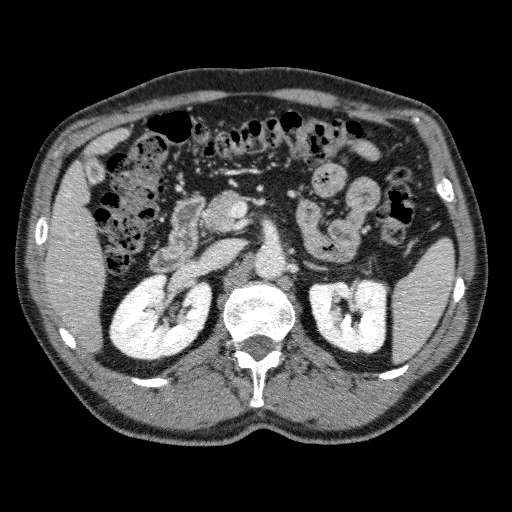 512x512 px; CT scan slice; Liver
{
  "liver": [
    "box(85, 128, 129, 155)",
    "box(44, 161, 104, 351)"
  ],
  "kidney": [
    "box(111, 275, 210, 358)",
    "box(310, 281, 385, 351)"
  ]
}